FLAIR MR.
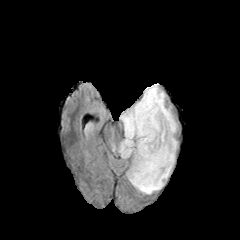
T1-weighted MR image.
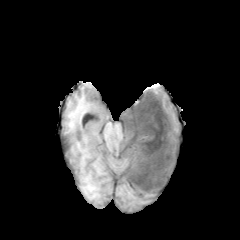
Post-contrast T1-weighted MR.
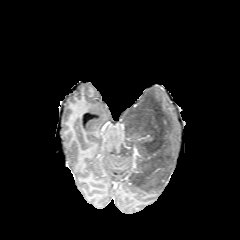
T2-weighted magnetic resonance.
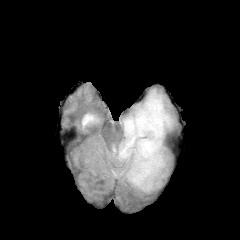
Brain | Image size 240x240
The non-enhancing tumor core is bounded by {"x1": 120, "y1": 96, "x2": 172, "y2": 193}. 4 edema regions appear at {"x1": 118, "y1": 124, "x2": 129, "y2": 155}, {"x1": 122, "y1": 154, "x2": 132, "y2": 168}, {"x1": 135, "y1": 86, "x2": 177, "y2": 193}, {"x1": 120, "y1": 106, "x2": 133, "y2": 119}. The enhancing tumor is at {"x1": 133, "y1": 146, "x2": 141, "y2": 159}.